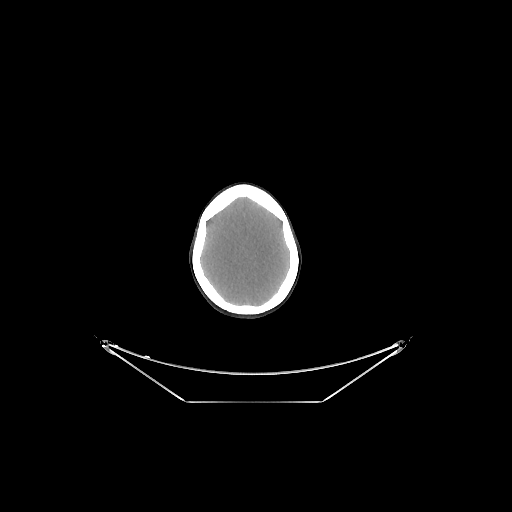
Image size 512x512, CT scan slice
Brain — 200:197:289:306.